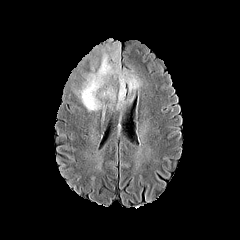
FLAIR MR.
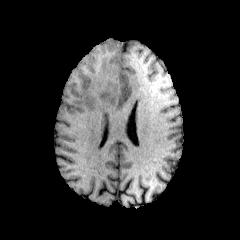
T1-weighted MR.
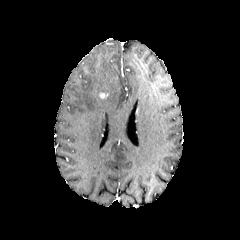
Post-contrast T1-weighted MRI.
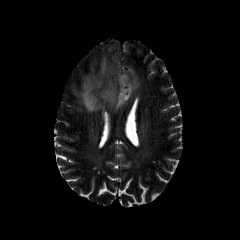
T2-weighted MRI.
Brain
The non-enhancing tumor core is located at box(109, 102, 116, 113). The edema is bounded by box(76, 48, 139, 111).